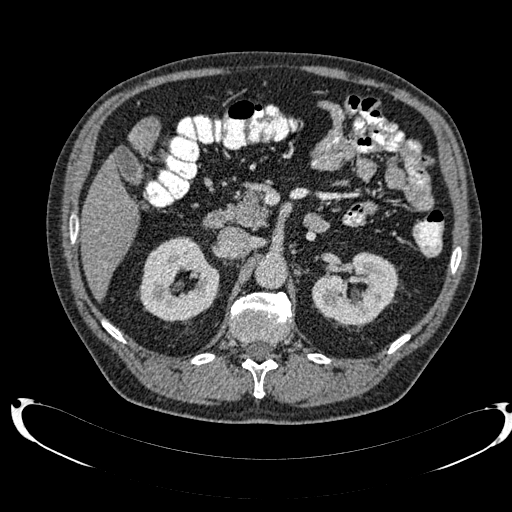
CT scan slice

<segmentation>
  <kidney>[312, 252, 398, 326], [140, 237, 219, 321]</kidney>
  <liver>[129, 117, 159, 150], [81, 155, 138, 299]</liver>
</segmentation>